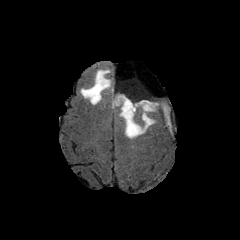
FLAIR MR.
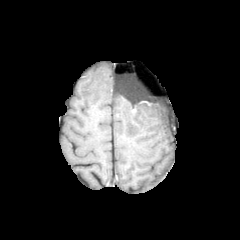
Same slice, T1-weighted MR image.
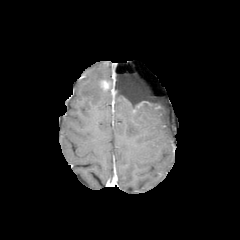
Post-contrast T1-weighted magnetic resonance.
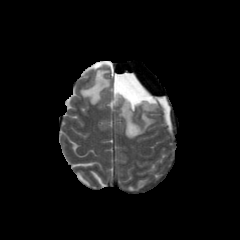
T2-weighted MR.
Head
2 enhancing tumor regions appear at [111,89,114,109], [100,79,111,89]. 2 edema regions are located at [114,96,169,138], [80,64,112,104]. 2 non-enhancing tumor core regions are bounded by [114,91,163,105], [109,74,115,96].